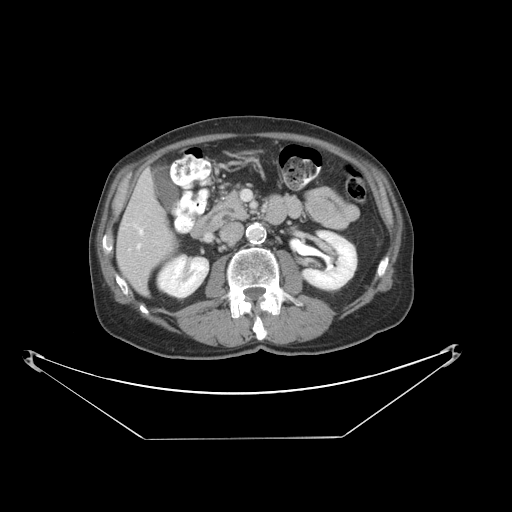

Image size 512x512 | Computed tomography

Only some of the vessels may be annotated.
• hepatic vessel: bbox(137, 243, 140, 248); bbox(132, 222, 143, 235)